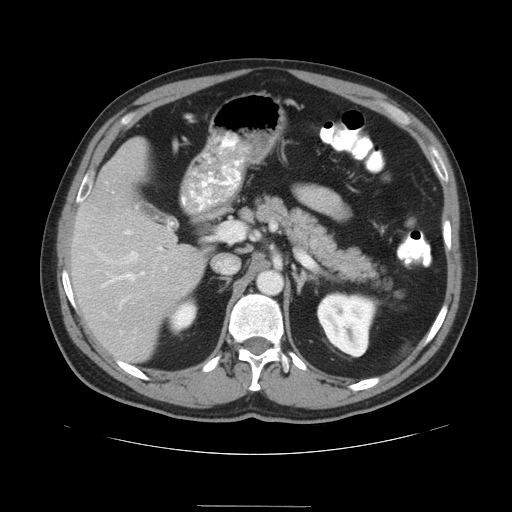 Computed tomography, Liver

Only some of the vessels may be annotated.
10 hepatic vessel regions are bounded by <bbox>101, 273, 135, 288</bbox>, <bbox>134, 330, 136, 332</bbox>, <bbox>126, 230, 131, 234</bbox>, <bbox>91, 246, 93, 247</bbox>, <bbox>139, 272, 144, 275</bbox>, <bbox>217, 222, 242, 241</bbox>, <bbox>120, 332, 123, 333</bbox>, <bbox>165, 268, 167, 270</bbox>, <bbox>96, 251, 137, 264</bbox>, <bbox>157, 247, 162, 250</bbox>.